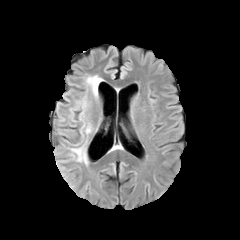
FLAIR MRI.
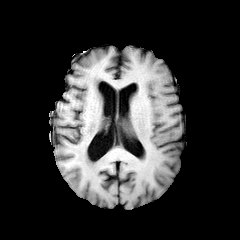
T1-weighted MR image of the same slice.
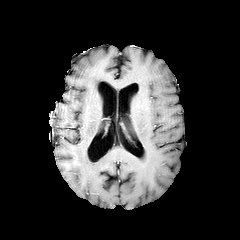
Post-contrast T1-weighted magnetic resonance of the same slice.
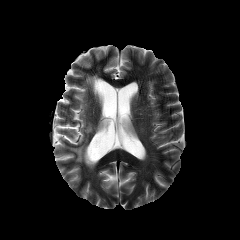
Same slice, T2-weighted MR image.
Head
• edema: (x1=68, y1=75, x2=102, y2=165)